CT. Slice 42 of 45. Image size 512x512. Abdomen.

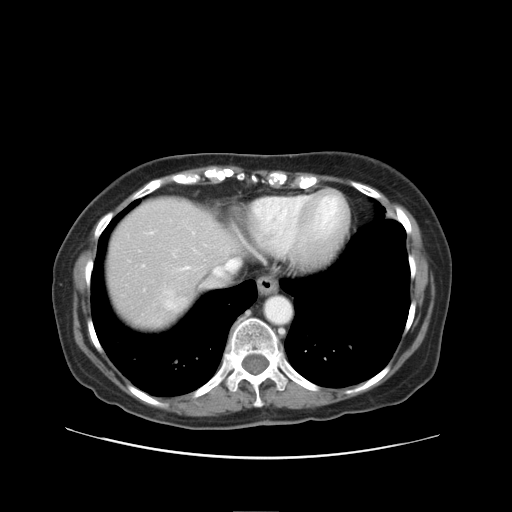 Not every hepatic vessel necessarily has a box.
Liver tumor = (165, 290, 187, 310).
Hepatic vessel = (204, 256, 239, 285), (201, 256, 211, 260), (180, 267, 188, 270), (196, 265, 203, 271).